Computed tomography | Abdomen 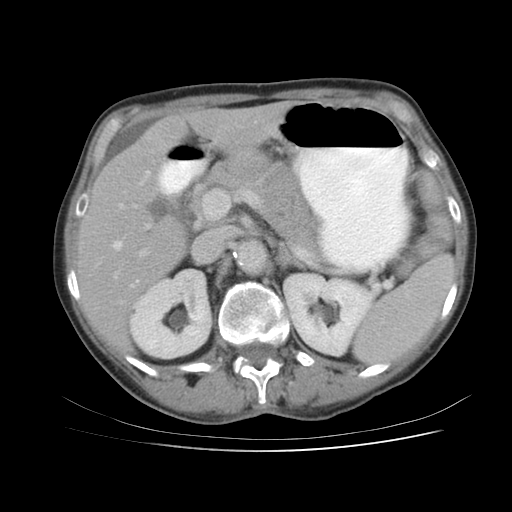 {"spleen": ["(355, 256, 452, 364)"]}